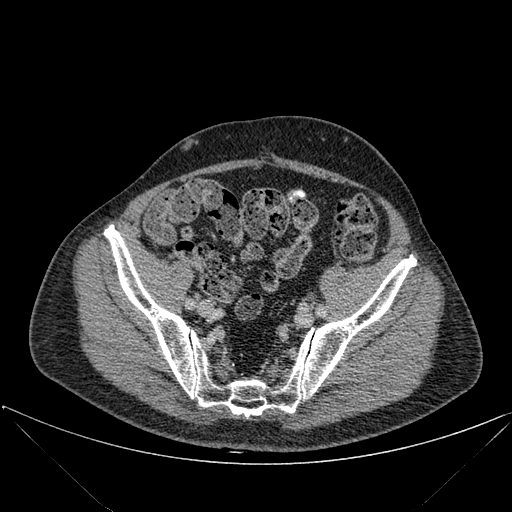

Computed tomography
bone:
  - [104, 225, 416, 417]